CT image, Thorax, Image size 512x512
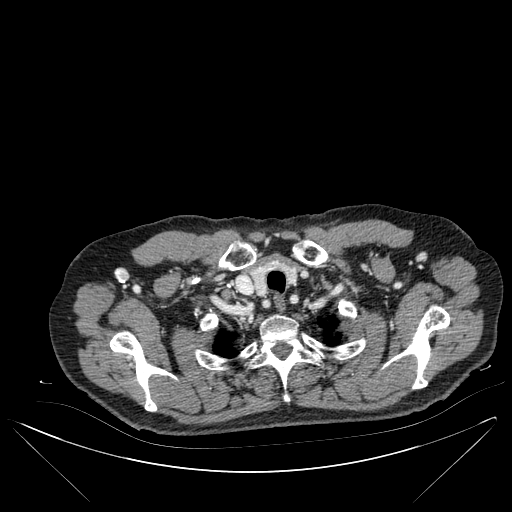

Bone at (201,312,218,330), (333,339,365,359), (293,240,327,265), (195,350,225,369), (338,299,356,317), (384,306,449,388), (240,315,324,387), (110,331,174,411), (218,242,256,270).
Lung at (318,318,340,345), (213,331,237,357), (328,316,337,326).